512x512 px; CT image; Slice 25/45; Image width 419 mm

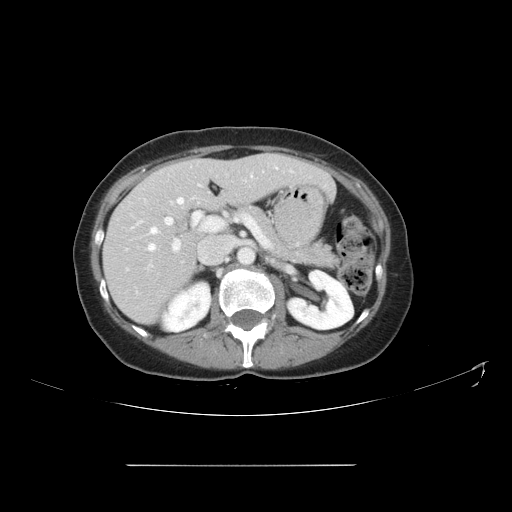
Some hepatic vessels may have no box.
Hepatic vessel: bounding box region(151, 227, 157, 233); region(148, 244, 155, 250); region(165, 217, 172, 224); region(126, 268, 128, 270); region(172, 238, 179, 250); region(192, 197, 194, 198); region(275, 167, 277, 169); region(250, 175, 252, 177); region(177, 198, 183, 203).